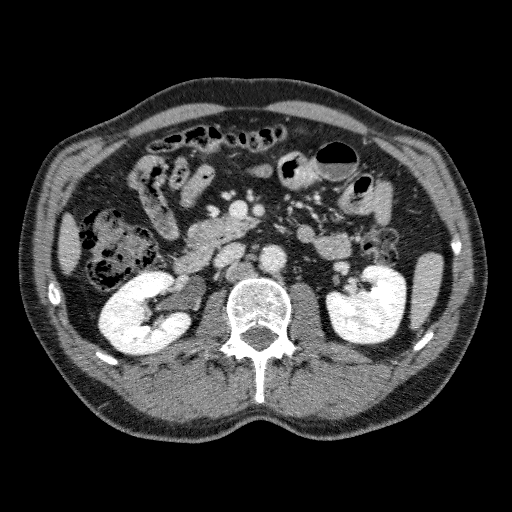

CT scan slice | Liver
Liver — region(59, 215, 79, 271).
Kidney — region(99, 272, 189, 353); region(327, 266, 405, 342).